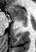
MR image, Hippocampus

Anterior hippocampus: bounding box 9:6:27:24.
Posterior hippocampus: bounding box 23:25:27:26.